Abdomen; Slice 351/871; CT image 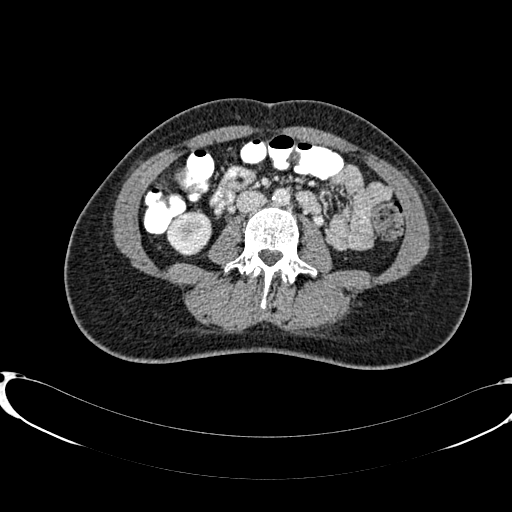

Kidney: bounding box x1=168, y1=214, x2=209, y2=253.